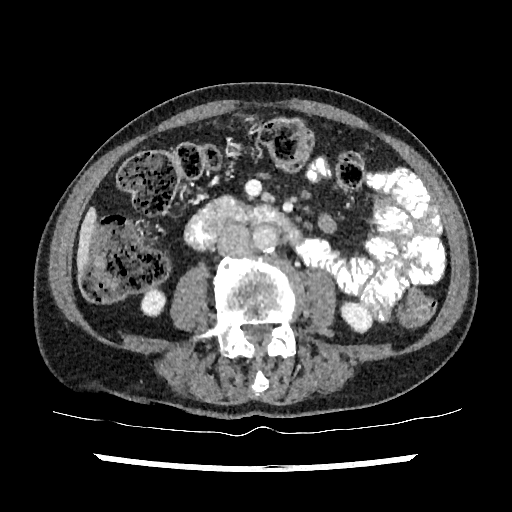 Liver, CT
Liver = [77,209,96,269].
Kidney = [343,304,369,330], [143,291,163,313].